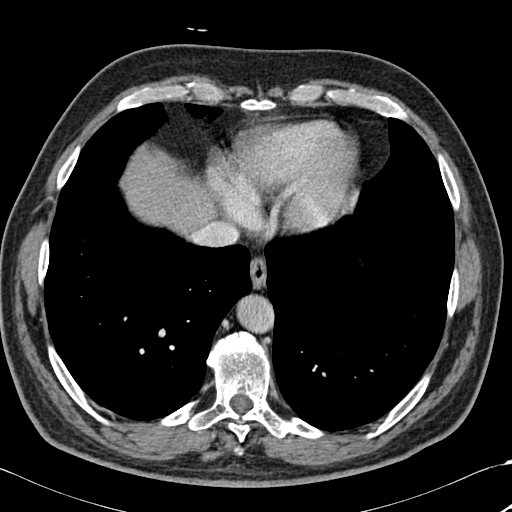

CT slice
Lung at {"x1": 264, "y1": 118, "x2": 454, "y2": 431}, {"x1": 185, "y1": 103, "x2": 222, "y2": 121}, {"x1": 44, "y1": 102, "x2": 251, "y2": 420}.
Liver at {"x1": 126, "y1": 161, "x2": 213, "y2": 238}.
Bone at {"x1": 447, "y1": 273, "x2": 458, "y2": 314}, {"x1": 243, "y1": 100, "x2": 269, "y2": 109}, {"x1": 38, "y1": 241, "x2": 48, "y2": 280}, {"x1": 57, "y1": 148, "x2": 78, "y2": 187}, {"x1": 371, "y1": 377, "x2": 428, "y2": 436}, {"x1": 49, "y1": 348, "x2": 101, "y2": 420}, {"x1": 118, "y1": 85, "x2": 181, "y2": 110}, {"x1": 356, "y1": 95, "x2": 402, "y2": 117}, {"x1": 439, "y1": 156, "x2": 459, "y2": 208}, {"x1": 162, "y1": 332, "x2": 322, "y2": 441}.